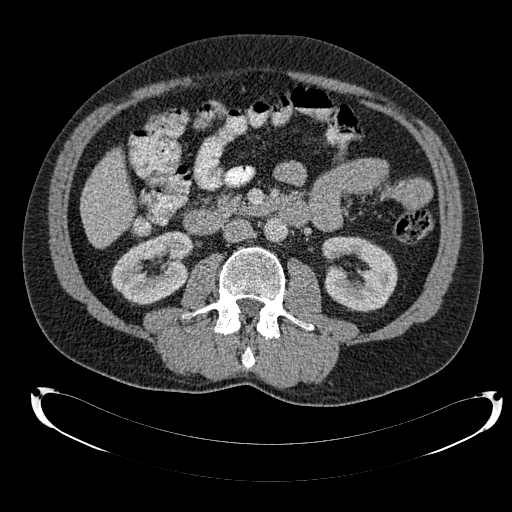
CT image, 512x512 px
Kidney: bounding box 323:237:396:310, 112:232:190:303.
Liver: bounding box 82:150:134:247.